Abdomen. Computed tomography.

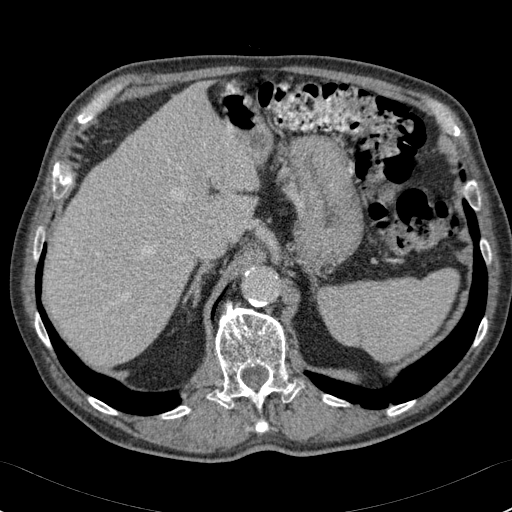 Annotated regions:
- liver: [47, 82, 256, 362]